CT. Field of view 360 mm wide, 0.80 mm slice spacing. Abdomen.

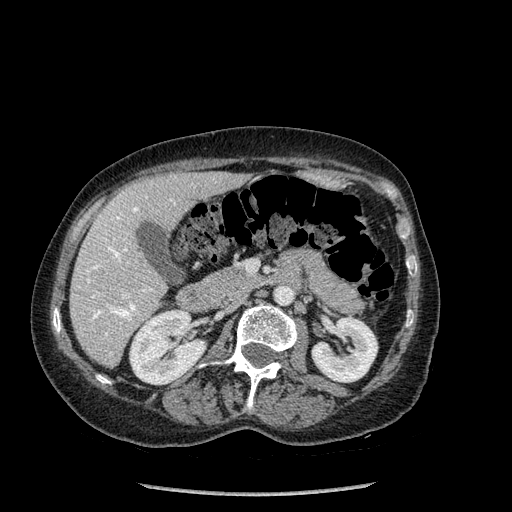
<segmentation>
  <kidney>(130,310,205,384), (312,317,377,382)</kidney>
  <liver>(69,172,251,366)</liver>
  <bone>(406,260,417,275), (53,308,60,333), (212,303,297,411), (400,227,409,238), (96,374,110,383), (406,310,413,326)</bone>
</segmentation>